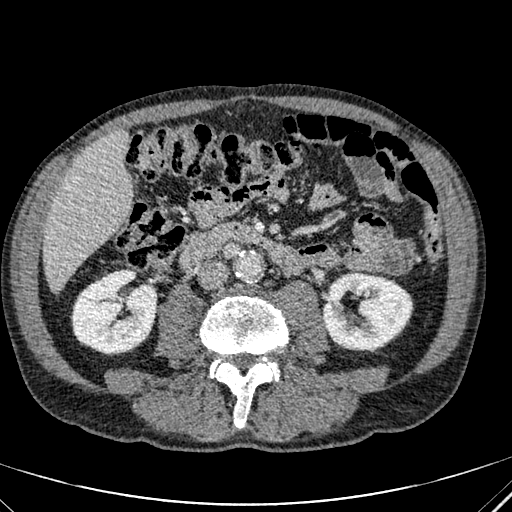

512x512 px | CT
Annotated regions:
* liver: l=43, t=133, r=130, b=290
* kidney: l=324, t=274, r=411, b=349; l=73, t=271, r=155, b=352